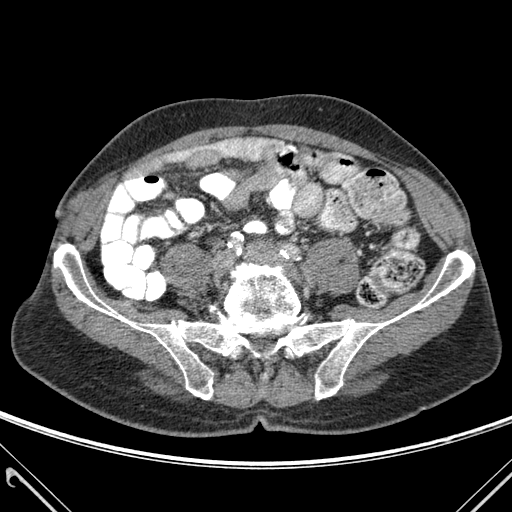 512x512. CT slice. Annotated regions:
* bone: <box>54,244,474,399</box>